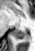

Magnetic resonance
The posterior hippocampus is at bbox=[13, 28, 26, 39].